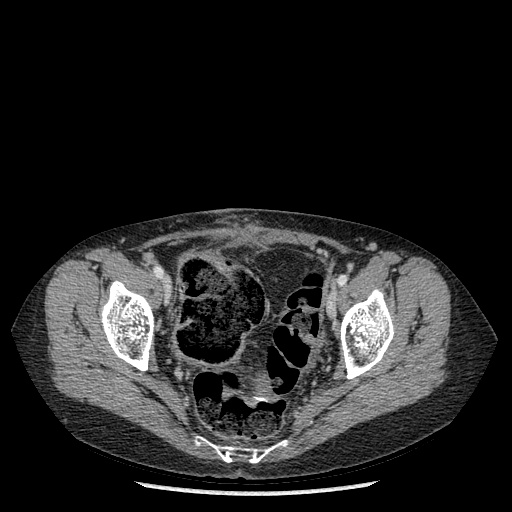

Computed tomography. bone: (100,280,153,370), (340,289,394,379), (195,436,287,463)